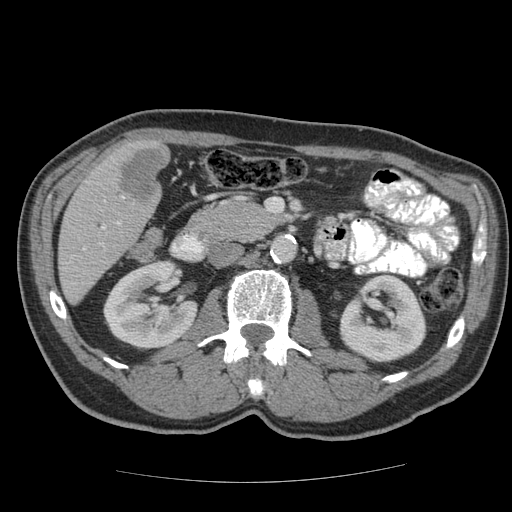
CT. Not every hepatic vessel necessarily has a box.
Liver tumor — [120,145,166,200].
Hepatic vessel — [83,248,85,249], [101,226,105,228], [121,196,124,198].